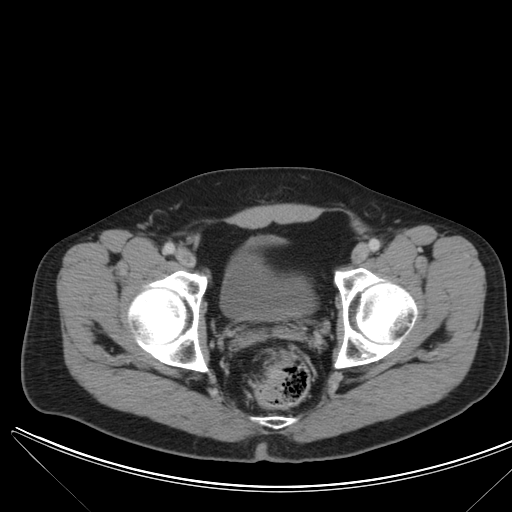 512x512 px. CT slice.
The colon tumor appears at bbox=[254, 368, 285, 408].